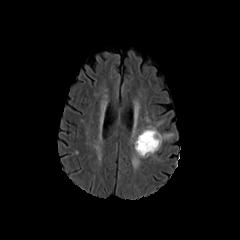
FLAIR MR image.
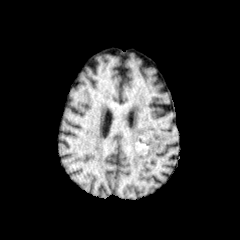
Same slice, T1-weighted magnetic resonance.
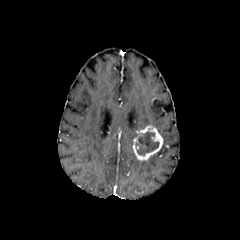
Post-contrast T1-weighted MR image of the same slice.
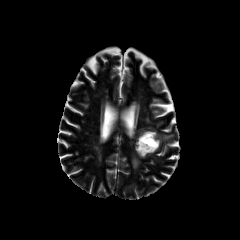
Same slice, T2-weighted MR image.
Non-enhancing tumor core = left=135, top=131, right=159, bottom=155.
Enhancing tumor = left=132, top=124, right=163, bottom=160.
Edema = left=162, top=133, right=173, bottom=142; left=131, top=151, right=141, bottom=170; left=130, top=131, right=137, bottom=144.